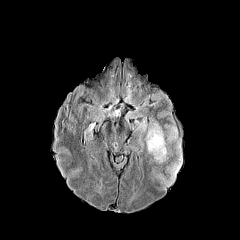
FLAIR magnetic resonance.
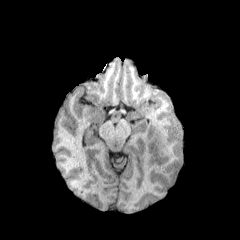
T1-weighted MR.
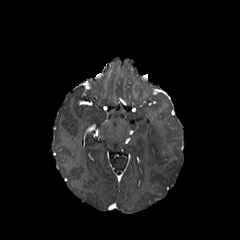
Post-contrast T1-weighted MR.
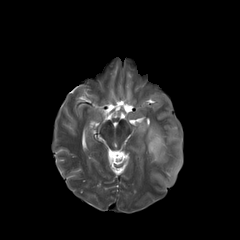
T2-weighted MR.
Brain.
3 edema regions appear at bbox=[169, 151, 181, 177]; bbox=[145, 121, 168, 165]; bbox=[166, 129, 177, 143].